Slice 35/52 | Field of view 453x453 mm | CT image | Abdomen 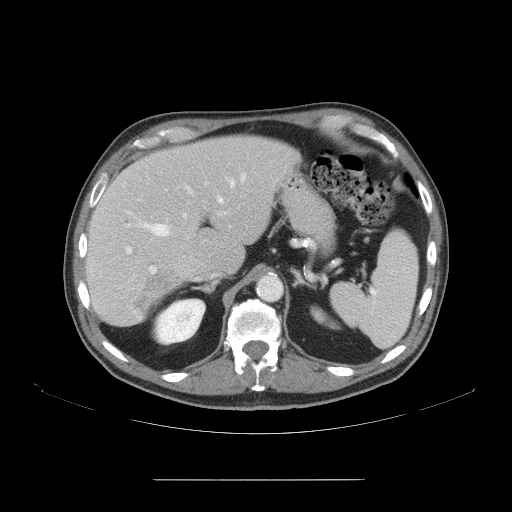
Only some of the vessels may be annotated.
Annotated regions:
* liver tumor: x1=127 y1=274 x2=178 y2=315
* hepatic vessel: x1=226 y1=177 x2=235 y2=188, x1=219 y1=212 x2=225 y2=214, x1=182 y1=213 x2=185 y2=217, x1=149 y1=266 x2=155 y2=273, x1=187 y1=188 x2=190 y2=192, x1=127 y1=247 x2=131 y2=253, x1=217 y1=195 x2=223 y2=203, x1=125 y1=210 x2=134 y2=216, x1=125 y1=219 x2=170 y2=236, x1=241 y1=175 x2=244 y2=181